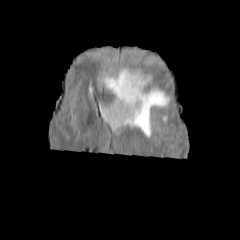
FLAIR MR image.
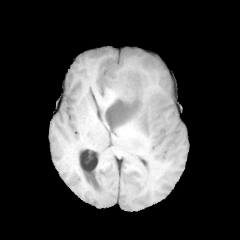
Same slice, T1-weighted magnetic resonance.
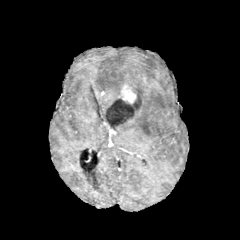
Post-contrast T1-weighted MR.
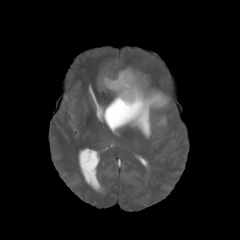
T2-weighted magnetic resonance of the same slice.
Image size 240x240.
Edema: bounding box x1=102 y1=66 x2=133 y2=95, x1=108 y1=82 x2=170 y2=137.
Non-enhancing tumor core: bounding box x1=104 y1=69 x2=147 y2=125.
Enhancing tumor: bounding box x1=121 y1=83 x2=136 y2=102.